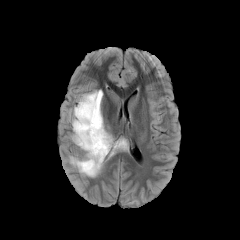
FLAIR MRI.
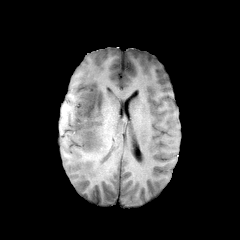
T1-weighted MRI of the same slice.
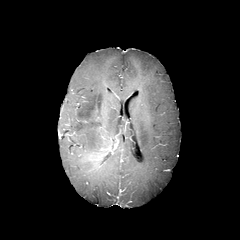
Post-contrast T1-weighted MR image.
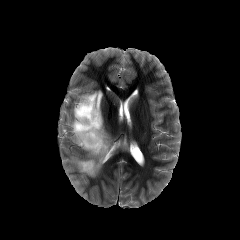
T2-weighted MR image.
240x240 px. Brain.
* non-enhancing tumor core: rect(85, 103, 94, 116); rect(100, 144, 116, 156)
* edema: rect(70, 90, 127, 177)